Abdomen; CT; Image width 407 mm
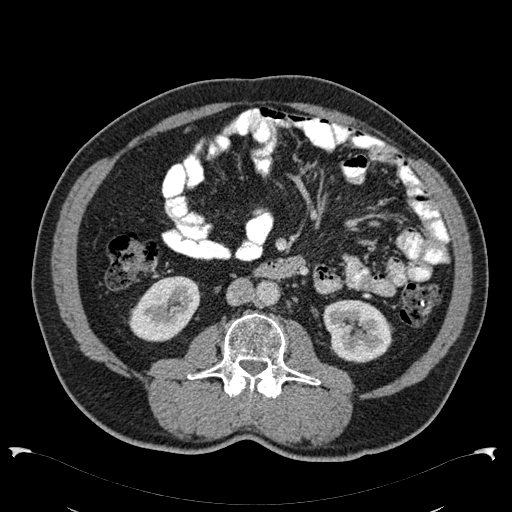
kidney:
  - box(323, 300, 391, 362)
  - box(129, 276, 199, 341)